Brain.
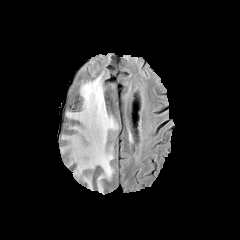
FLAIR MRI.
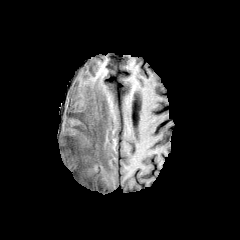
T1-weighted MRI of the same slice.
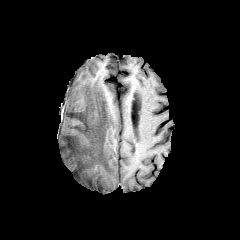
Post-contrast T1-weighted MR image.
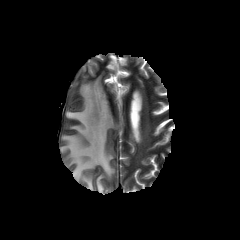
T2-weighted MRI.
Edema = {"x1": 62, "y1": 76, "x2": 117, "y2": 193}.